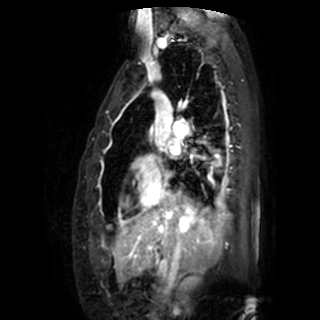 Magnetic resonance; Image size 320x320

{
  "left_atrium": [
    "<box>169,142,179,153</box>"
  ]
}